CT slice; Slice index 266

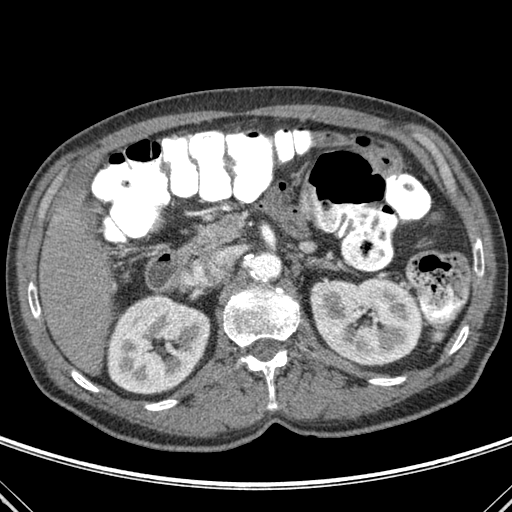
kidney: (311,279,420,364), (109,296,209,393) | bone: (449,326,468,353), (71,371,98,391), (236,349,291,409), (28,282,40,318), (474,238,483,276), (369,377,405,385), (223,271,299,347), (145,400,176,410) | liver: (39,183,113,373)